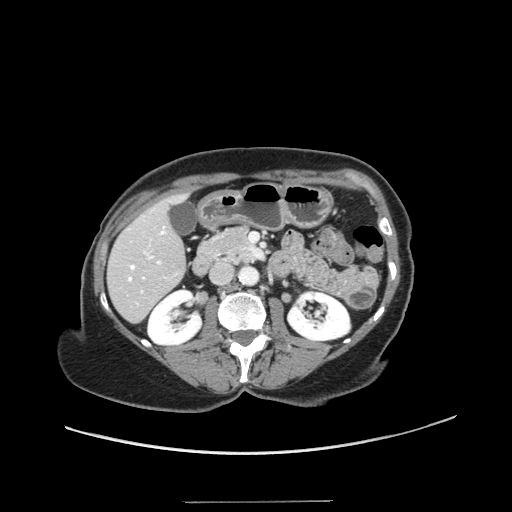
CT image

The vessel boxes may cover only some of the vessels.
hepatic_vessel:
  - bbox(129, 277, 131, 279)
  - bbox(148, 255, 152, 257)
  - bbox(161, 227, 165, 233)
  - bbox(144, 250, 146, 252)
  - bbox(158, 261, 160, 263)
  - bbox(131, 265, 133, 268)